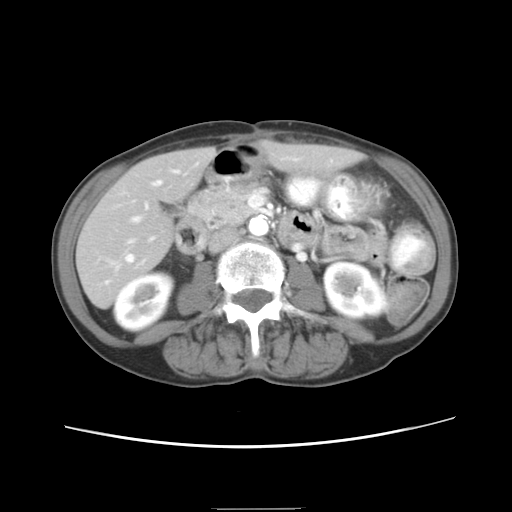

Liver; CT scan slice; Image size 512x512
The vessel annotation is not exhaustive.
Hepatic vessel: bounding box [132,216,139,220], [153,180,160,184], [150,237,152,239], [145,204,147,207], [125,254,132,261].